FLAIR magnetic resonance.
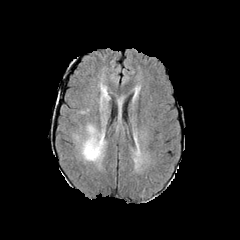
T1-weighted magnetic resonance.
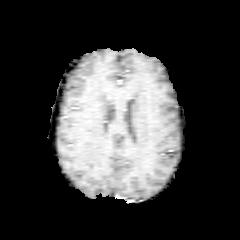
Post-contrast T1-weighted MR.
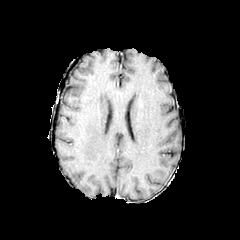
T2-weighted MR image.
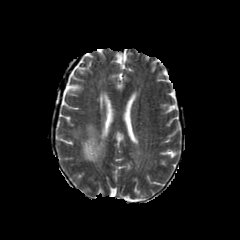
240x240, Brain
edema: [x1=81, y1=126, x2=105, y2=160]